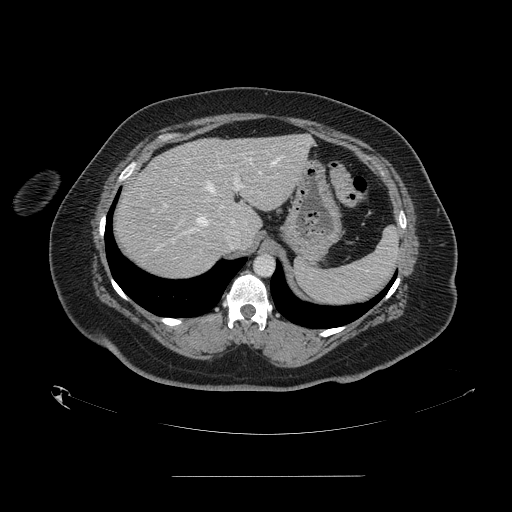 CT image
Annotated regions:
* spleen: l=294, t=227, r=399, b=304